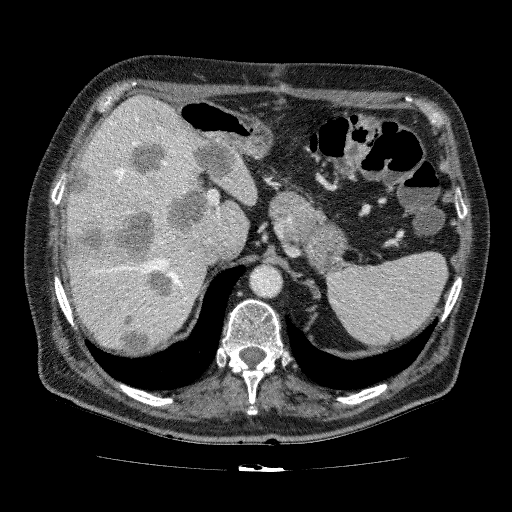 CT slice.
{"liver": ["box(211, 156, 257, 206)", "box(65, 94, 249, 353)"], "focal_liver_lesion": ["box(94, 194, 102, 203)", "box(145, 270, 177, 299)", "box(125, 139, 168, 177)", "box(144, 117, 159, 131)", "box(116, 313, 153, 353)", "box(164, 181, 212, 236)", "box(65, 208, 157, 268)", "box(190, 136, 240, 180)", "box(160, 181, 168, 190)", "box(67, 149, 93, 196)"]}